FLAIR magnetic resonance.
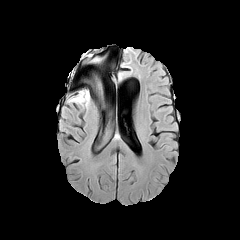
T1-weighted MRI.
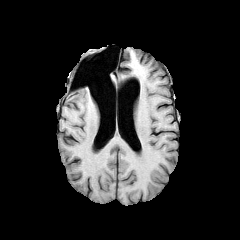
Post-contrast T1-weighted MR.
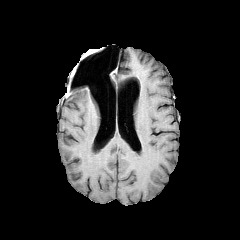
T2-weighted MR image.
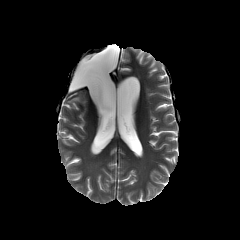
Edema: 73 92 89 104, 85 55 100 62.